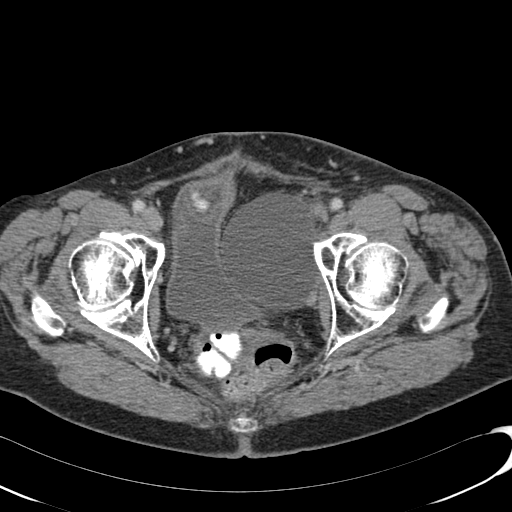 CT scan slice; Lower abdomen
Segmented structures:
- urinary bladder: <box>165,175,264,336</box>, <box>180,325,188,335</box>